Slice 77 of 155. Image width 240 mm.
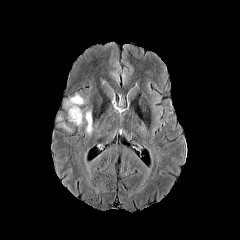
FLAIR MRI.
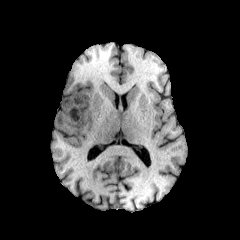
T1-weighted magnetic resonance of the same slice.
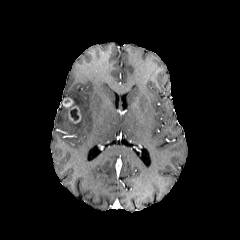
Post-contrast T1-weighted MRI.
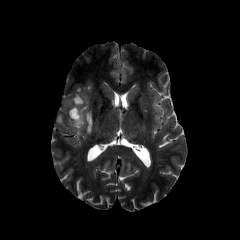
T2-weighted MR image of the same slice.
The non-enhancing tumor core is located at 70 108 79 120. 3 edema regions are bounded by 71 93 83 106, 74 110 82 125, 85 110 92 134. The enhancing tumor is at 62 97 81 123.